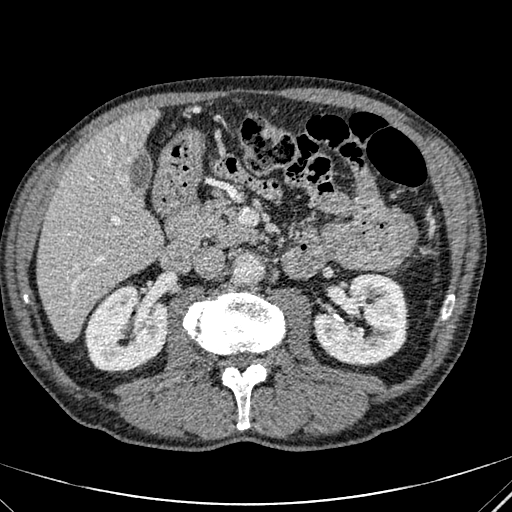 512x512. CT.
Kidney: x1=87 y1=287 x2=166 y2=369, x1=315 y1=275 x2=405 y2=363.
Liver: x1=37 y1=109 x2=162 y2=341.